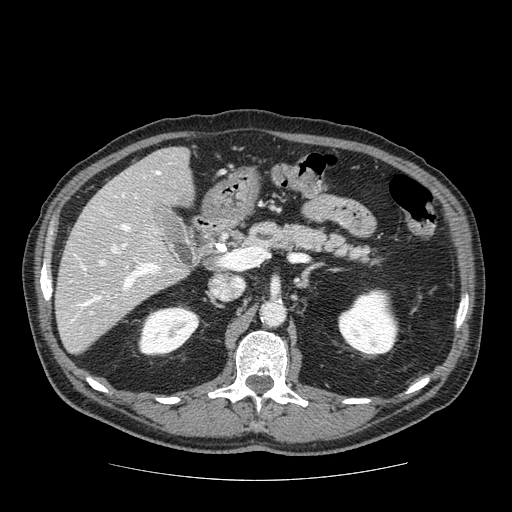

CT slice

<segmentation>
  <pancreas>[243, 220, 381, 265]</pancreas>
</segmentation>